FLAIR MRI.
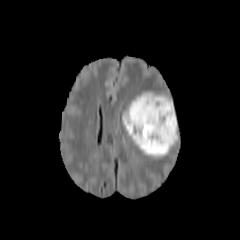
T1-weighted MRI.
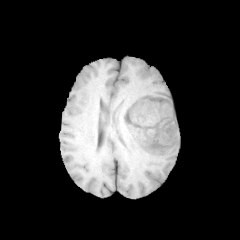
Post-contrast T1-weighted MRI.
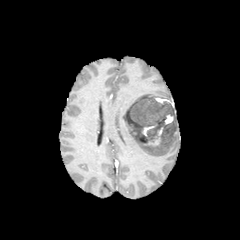
T2-weighted MR.
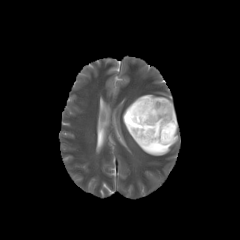
Enhancing tumor at {"x1": 141, "y1": 124, "x2": 157, "y2": 138}, {"x1": 165, "y1": 114, "x2": 175, "y2": 124}, {"x1": 148, "y1": 127, "x2": 163, "y2": 145}, {"x1": 154, "y1": 97, "x2": 173, "y2": 107}.
Edema at {"x1": 123, "y1": 92, "x2": 178, "y2": 156}.
Non-enhancing tumor core at {"x1": 126, "y1": 97, "x2": 178, "y2": 145}.